Image size 512x512; CT slice

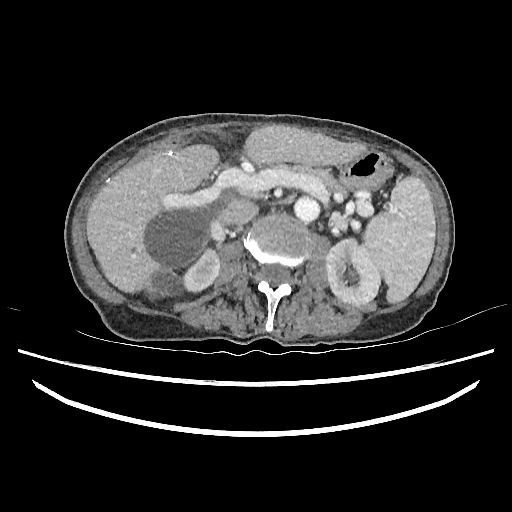 {"liver": ["87:145:218:294", "246:127:361:165"], "liver_lesion": ["143:190:228:297"], "kidney": ["184:250:219:290", "211:224:220:239", "325:239:379:305"]}